Slice 449 of 574. CT scan slice. Image width 411 mm.

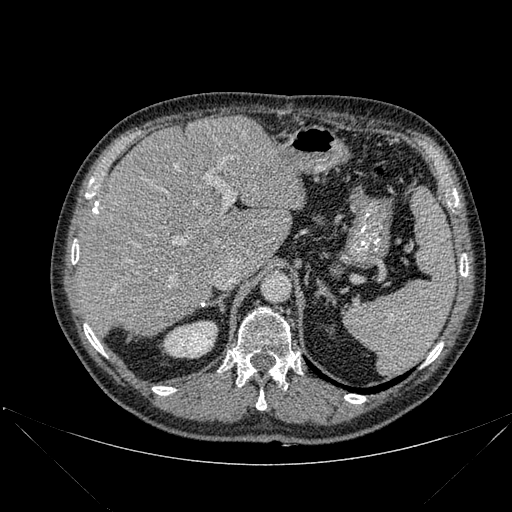

Kidney at [x1=164, y1=322, x2=216, y2=357].
Liver at [x1=76, y1=116, x2=303, y2=337].
Bone at [x1=450, y1=191, x2=458, y2=206], [x1=256, y1=390, x2=266, y2=409], [x1=152, y1=386, x2=175, y2=395], [x1=84, y1=324, x2=105, y2=354], [x1=424, y1=342, x2=443, y2=365], [x1=218, y1=308, x2=300, y2=386], [x1=71, y1=244, x2=78, y2=264], [x1=460, y1=262, x2=468, y2=276], [x1=344, y1=394, x2=365, y2=403].
Lung at [x1=348, y1=373, x2=407, y2=393], [x1=307, y1=360, x2=327, y2=379].